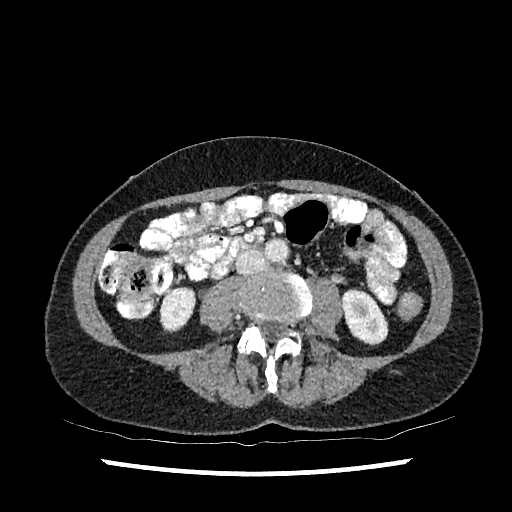
CT slice. Abdomen. kidney: (161,288,194,328), (343,291,387,343)